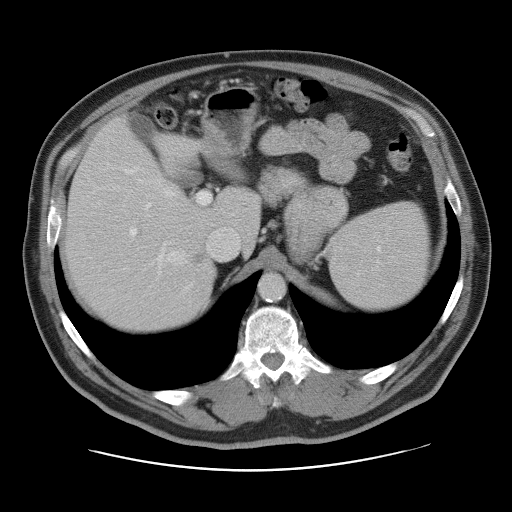

CT; Liver
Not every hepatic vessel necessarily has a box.
Liver tumor — (190,247,210,266).
Hepatic vessel — (157,247,181,264), (206,228,238,259), (124,167,136,173), (163,241,167,245), (197,191,210,204), (146,214,148,215), (143,203,151,211), (158,182,175,196), (129,227,136,235), (183,281,193,288).